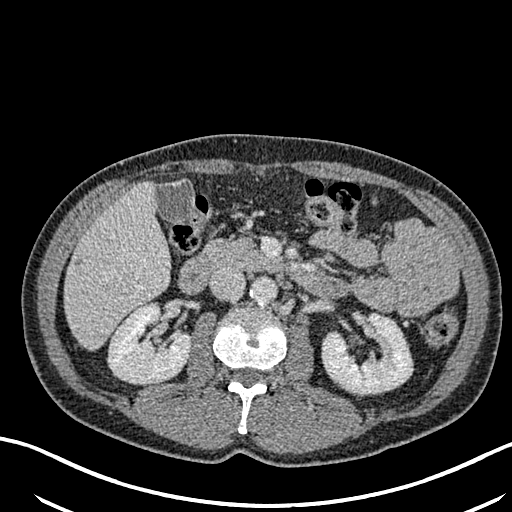
Computed tomography | 512x512
liver: (65,182,170,348) | kidney: (322,314,412,393), (108,305,189,383)